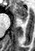

MR | Hippocampus
Anterior hippocampus at bbox(11, 6, 27, 22).